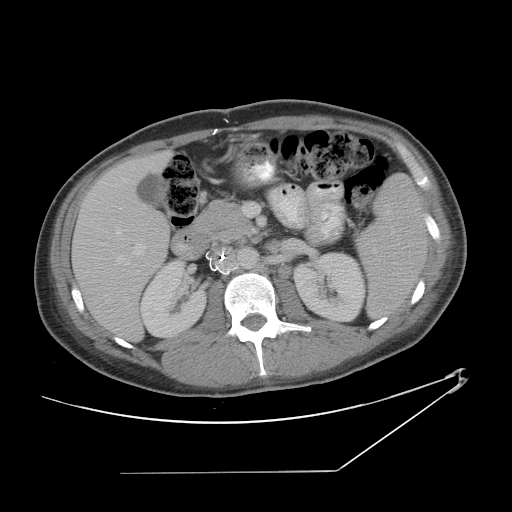
Computed tomography, Abdomen
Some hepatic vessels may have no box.
Hepatic vessel — bbox=[135, 245, 143, 254]; bbox=[126, 297, 128, 300]; bbox=[116, 229, 121, 237]; bbox=[117, 256, 123, 264]; bbox=[123, 179, 126, 181]; bbox=[144, 162, 154, 168].